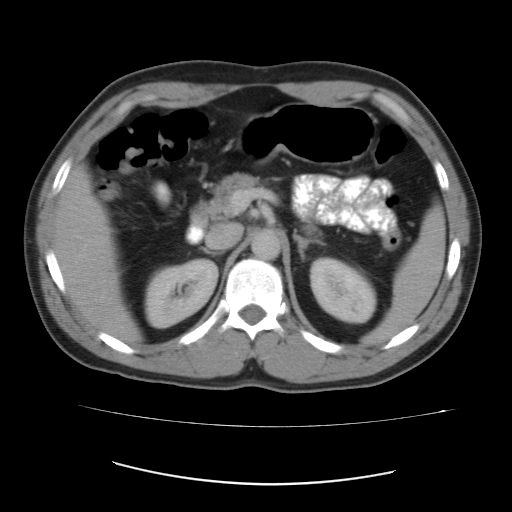
CT

Colon tumor at x1=382 y1=228 x2=401 y2=251.